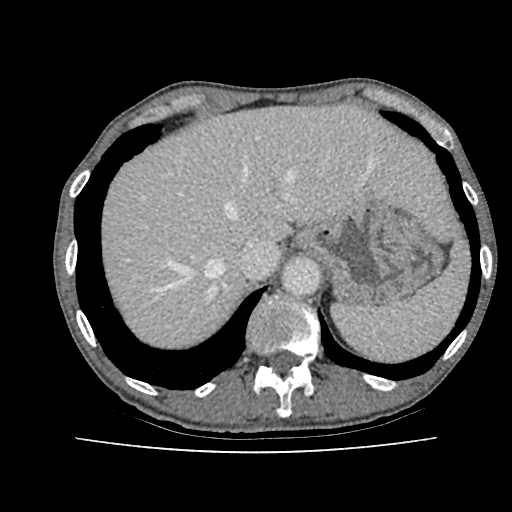
CT image. Liver = <box>100,105,451,346</box>.